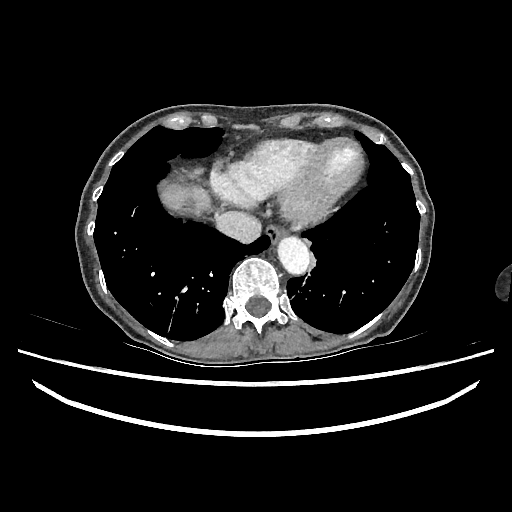
Computed tomography

{
  "liver": [
    "161 185 209 211"
  ]
}